MR image; Medial temporal lobe 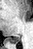
Posterior hippocampus at bbox(7, 36, 20, 43).